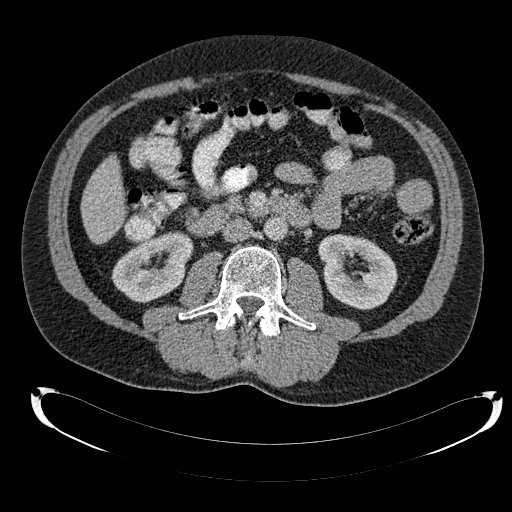

512x512 px; Computed tomography; Abdomen
Kidney: x1=112 y1=233 x2=191 y2=301, x1=319 y1=235 x2=396 y2=308.
Liver: x1=82 y1=159 x2=124 y2=243.